FLAIR MR image.
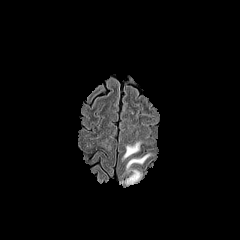
T1-weighted magnetic resonance.
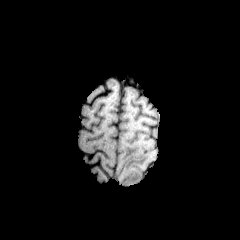
Post-contrast T1-weighted MRI.
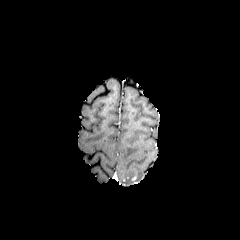
T2-weighted MRI.
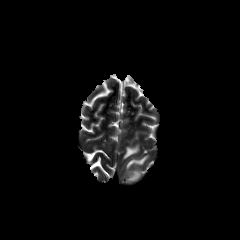
Brain.
edema: (119, 155, 148, 187), (122, 142, 141, 159)